FLAIR magnetic resonance.
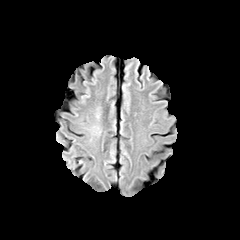
T1-weighted MR image.
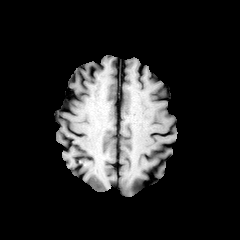
Post-contrast T1-weighted MR image.
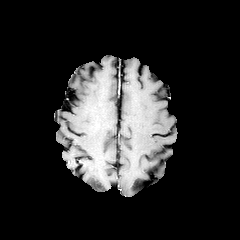
T2-weighted MR image.
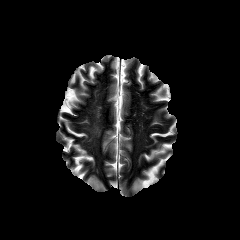
Edema: x1=92 y1=126 x2=99 y2=133.